Field of view 351x351 mm | CT scan slice

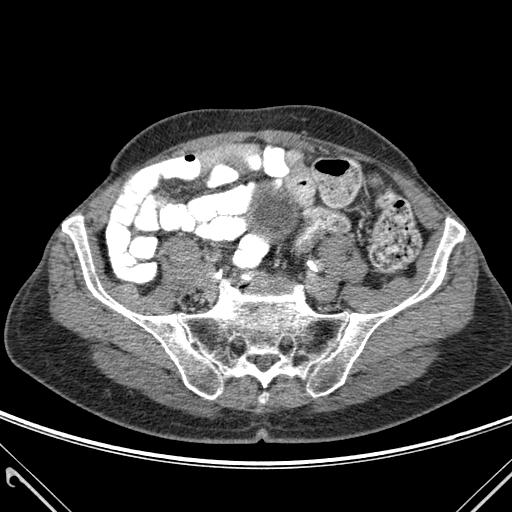

Bone = <box>62,215,465,399</box>.